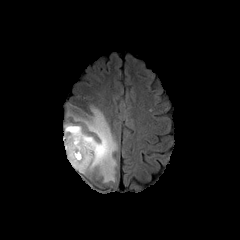
FLAIR MR image.
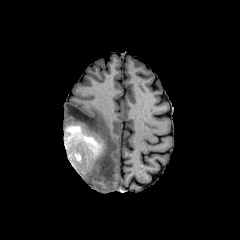
T1-weighted magnetic resonance.
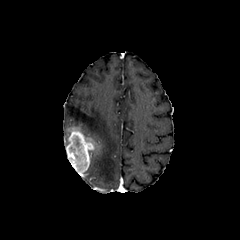
Same slice, post-contrast T1-weighted MR.
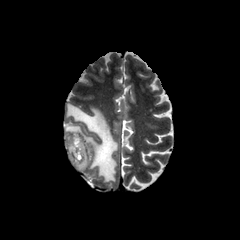
T2-weighted MR image.
Head
enhancing_tumor:
  - bbox=[69, 132, 93, 173]
  - bbox=[66, 145, 78, 170]
edema:
  - bbox=[68, 104, 118, 182]
non-enhancing_tumor_core:
  - bbox=[67, 126, 81, 133]
  - bbox=[83, 136, 102, 160]
  - bbox=[68, 135, 86, 163]